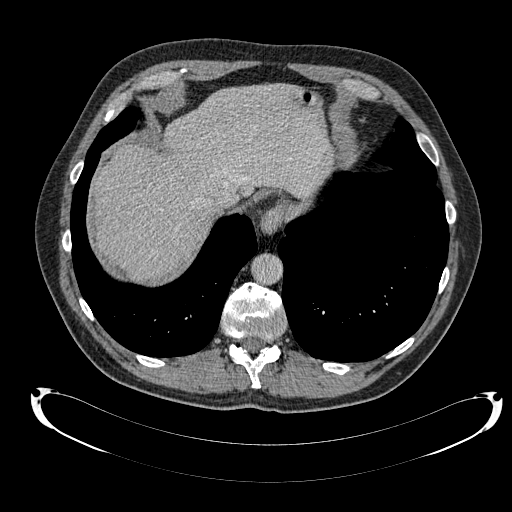

Computed tomography. 512x512 px. Segmented structures:
- liver: region(95, 84, 332, 281)